Slice index 515, CT slice, Abdomen 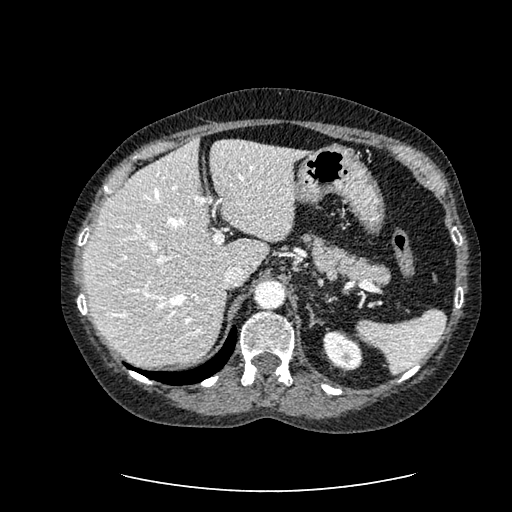 Kidney at left=324, top=332, right=361, bottom=369.
Liver at left=208, top=140, right=312, bottom=241; left=84, top=137, right=268, bottom=366.